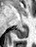 Medial temporal lobe. Magnetic resonance. {"posterior_hippocampus": [{"x1": 14, "y1": 27, "x2": 28, "y2": 38}]}